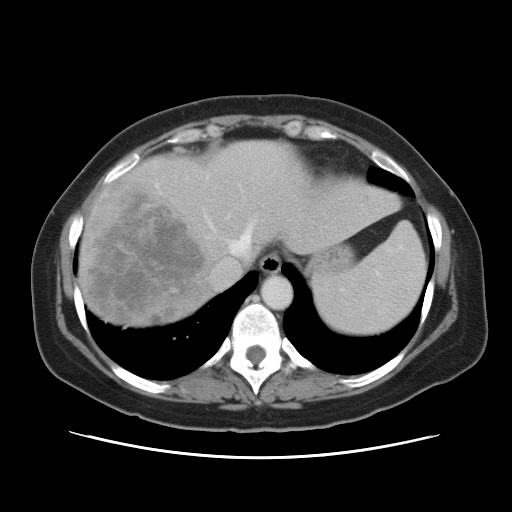
Computed tomography, 512x512
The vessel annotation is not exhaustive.
Liver tumor at [85, 179, 211, 324].
Hepatic vessel at [204, 227, 251, 289], [208, 220, 213, 228].